Field of view 33x53 mm; Slice index 6; Medial temporal lobe; MRI slice

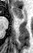 Anterior hippocampus at x1=11 y1=7 x2=23 y2=18.